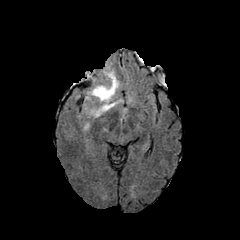
FLAIR MR image.
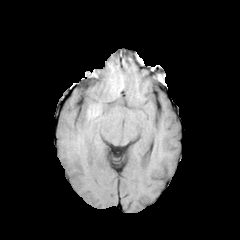
T1-weighted MRI.
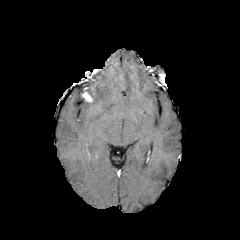
Post-contrast T1-weighted magnetic resonance.
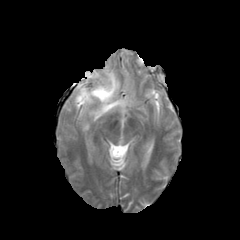
T2-weighted MR.
Head
Findings:
• enhancing tumor: (left=82, top=89, right=93, bottom=102), (left=85, top=71, right=101, bottom=82)
• edema: (left=88, top=69, right=122, bottom=118)